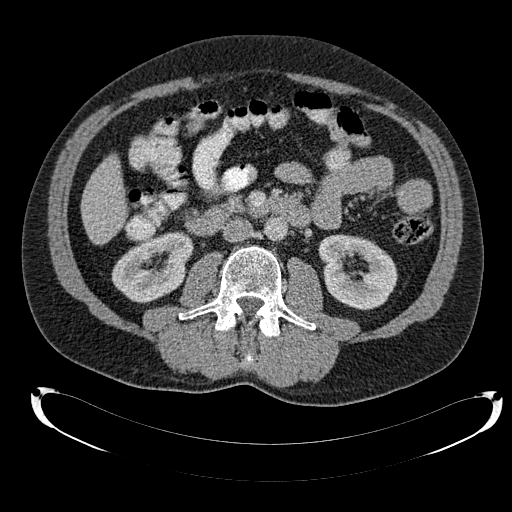

CT image
{
  "kidney": [
    "(left=319, top=235, right=396, bottom=309)",
    "(left=112, top=233, right=191, bottom=301)"
  ],
  "liver": [
    "(left=82, top=157, right=126, bottom=243)"
  ]
}